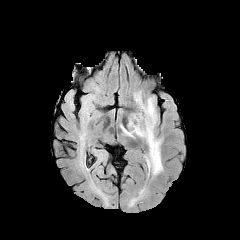
FLAIR MR.
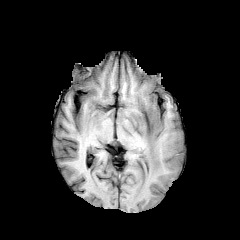
Same slice, T1-weighted MR.
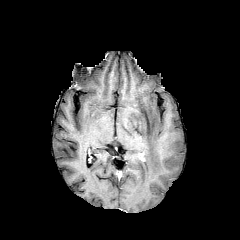
Same slice, post-contrast T1-weighted MR image.
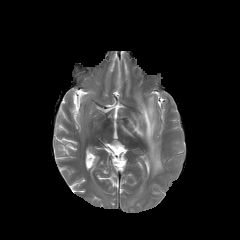
T2-weighted MR image.
Head
edema:
  - l=121, t=91, r=163, b=174